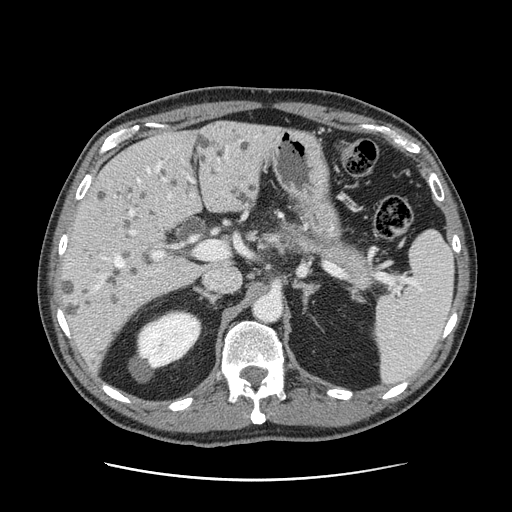 CT
The pancreas is at (left=278, top=222, right=371, bottom=291).